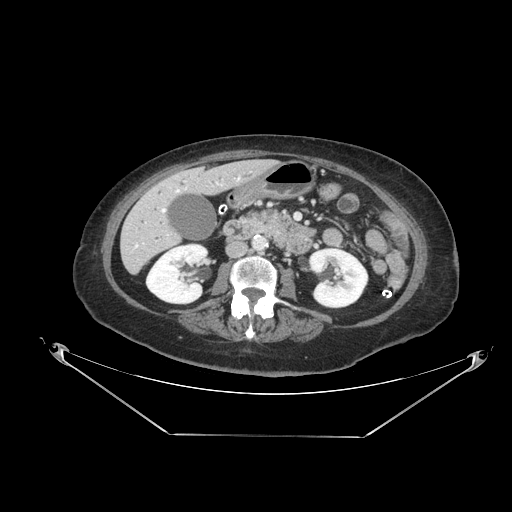 CT scan slice

{"pancreas": ["rect(248, 210, 280, 233)"]}